Slice 27/466. Field of view 344x344 mm. CT.
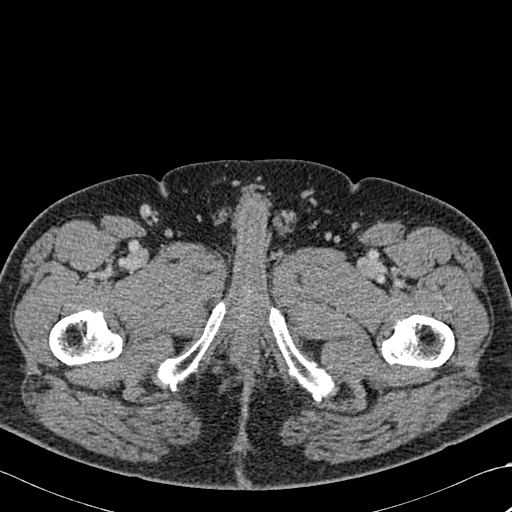
Bone = rect(269, 308, 333, 400); rect(158, 303, 225, 389); rect(49, 310, 122, 364); rect(381, 315, 454, 368).